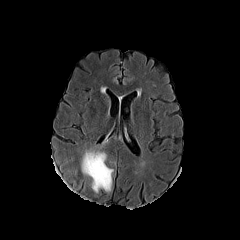
FLAIR MR image.
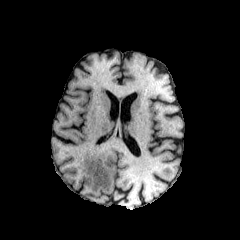
T1-weighted magnetic resonance.
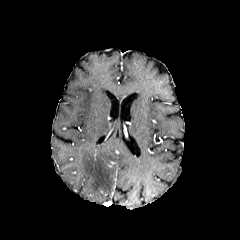
Post-contrast T1-weighted MR of the same slice.
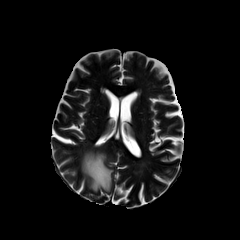
T2-weighted MR image.
The edema is located at [x1=81, y1=150, x2=112, y2=193].